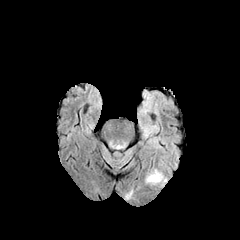
FLAIR magnetic resonance.
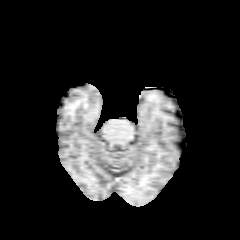
T1-weighted MRI of the same slice.
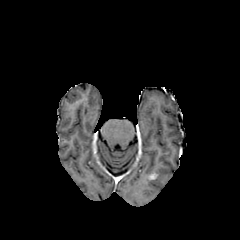
Post-contrast T1-weighted MR image.
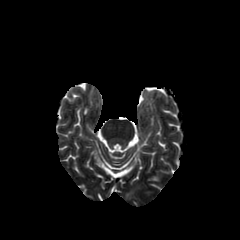
T2-weighted magnetic resonance of the same slice.
240x240 px | Head
Edema at <bbox>146, 169, 166, 185</bbox>.